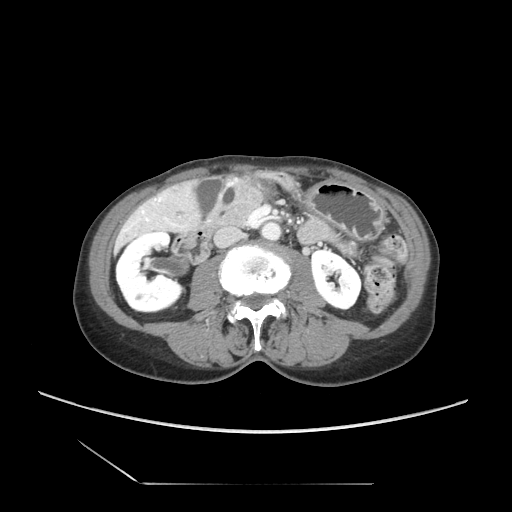
512x512 px. CT scan slice. Abdomen.

<segmentation>
  <pancreas>bbox=[229, 189, 262, 226]</pancreas>
</segmentation>